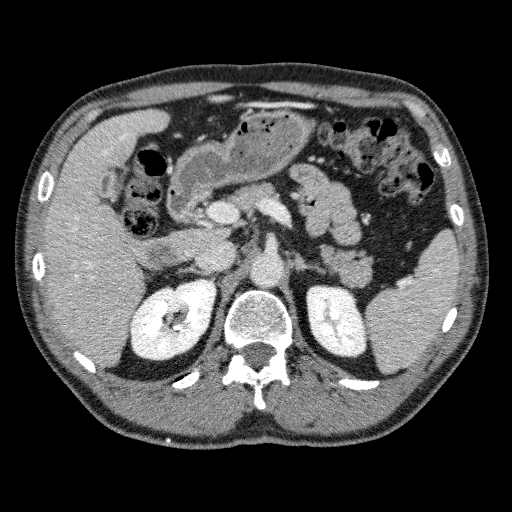

CT

• liver: [43, 109, 230, 366], [210, 95, 230, 101]
• liver lesion: [143, 242, 180, 268], [114, 153, 127, 166], [134, 129, 142, 137]
• kidney: [131, 280, 215, 358], [307, 287, 365, 355]